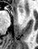

Magnetic resonance, Hippocampus
The anterior hippocampus is at left=19, top=7, right=23, bottom=12.